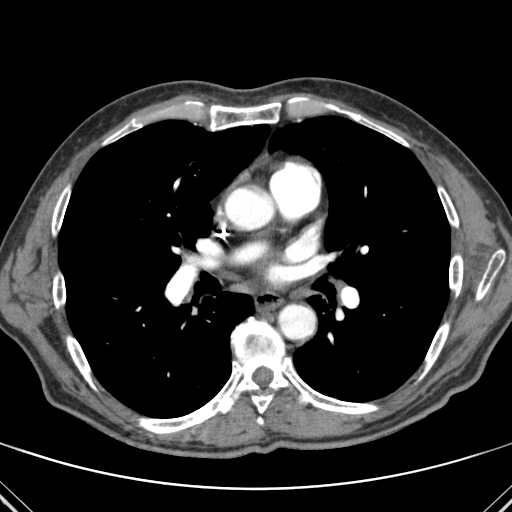
Computed tomography
14 bone regions are bounded by {"x1": 421, "y1": 323, "x2": 448, "y2": 376}, {"x1": 288, "y1": 97, "x2": 305, "y2": 105}, {"x1": 138, "y1": 317, "x2": 377, "y2": 433}, {"x1": 252, "y1": 395, "x2": 272, "y2": 413}, {"x1": 67, "y1": 336, "x2": 95, "y2": 389}, {"x1": 476, "y1": 250, "x2": 503, "y2": 300}, {"x1": 206, "y1": 102, "x2": 281, "y2": 130}, {"x1": 103, "y1": 119, "x2": 141, "y2": 144}, {"x1": 165, "y1": 276, "x2": 188, "y2": 305}, {"x1": 52, "y1": 186, "x2": 70, "y2": 235}, {"x1": 438, "y1": 187, "x2": 458, "y2": 227}, {"x1": 350, "y1": 114, "x2": 408, "y2": 146}, {"x1": 53, "y1": 276, "x2": 65, "y2": 308}, {"x1": 449, "y1": 254, "x2": 463, "y2": 296}. 2 lung regions are bounded by {"x1": 58, "y1": 120, "x2": 270, "y2": 417}, {"x1": 268, "y1": 116, "x2": 450, "y2": 401}.